CT slice; Lower abdomen
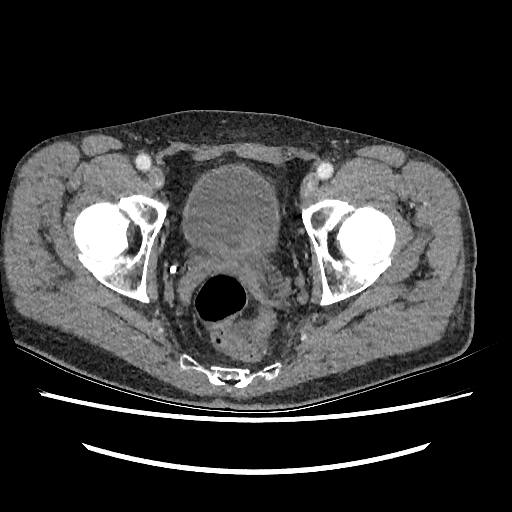 The urinary bladder is at (182,170,276,255).